Head | 240x240
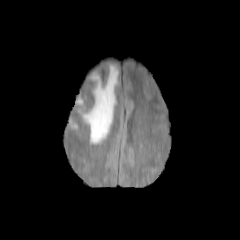
FLAIR MR image.
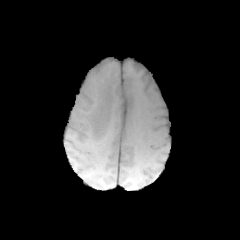
T1-weighted MR.
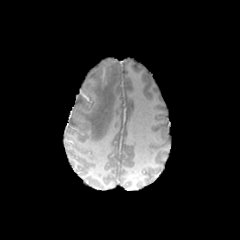
Same slice, post-contrast T1-weighted MR.
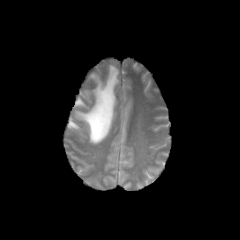
T2-weighted MR.
Edema: box=[75, 64, 118, 144].
Non-enhancing tumor core: box=[80, 89, 90, 104].